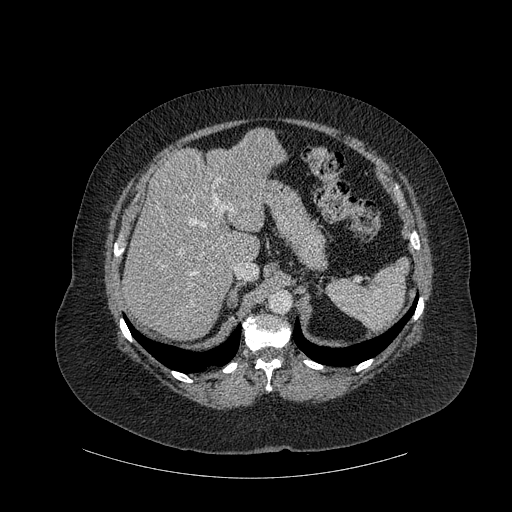
Liver. CT slice.

{"lung": ["126 319 240 372", "293 301 416 366"], "liver": ["122 128 286 341"], "bone": ["120 319 131 341", "356 359 372 371", "410 232 419 249", "172 371 192 382", "114 243 123 256", "243 317 290 350", "414 297 423 319", "223 363 236 372", "255 359 280 390", "304 360 322 369"]}